Liver | Image size 512x512 | Computed tomography 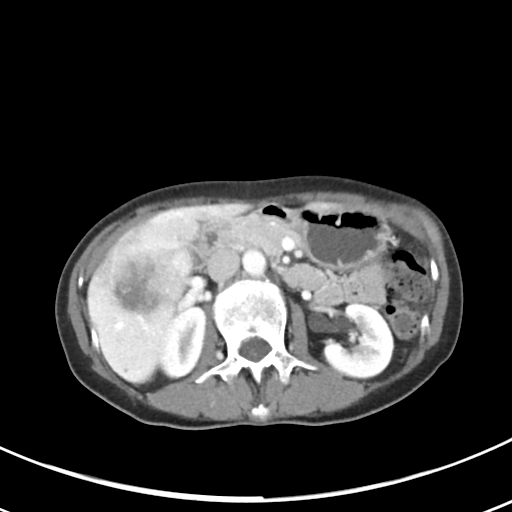

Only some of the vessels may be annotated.
liver tumor: x1=94 y1=226 x2=183 y2=316